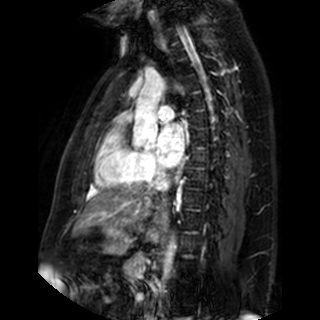
MRI, Cardiac

Left atrium — (157,124,184,167).